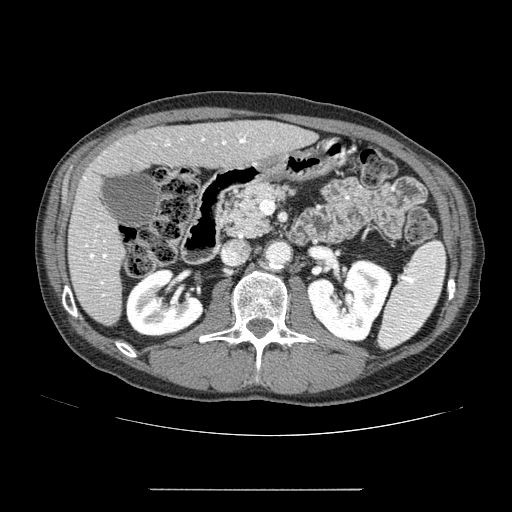 CT image
Annotated regions:
* pancreas: 222 182 296 237